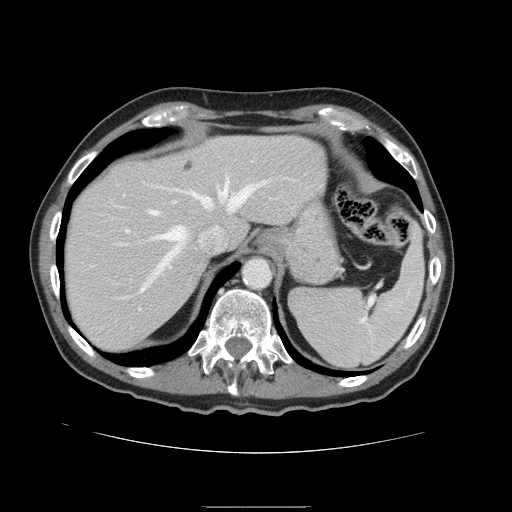

Computed tomography
The spleen lies within x1=289, y1=227, x2=424, y2=368.